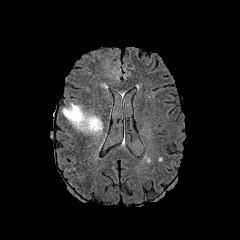
FLAIR MR image.
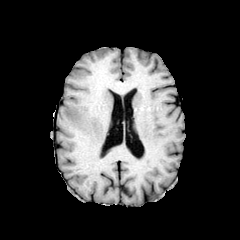
T1-weighted MR image.
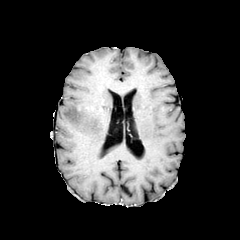
Post-contrast T1-weighted MR image of the same slice.
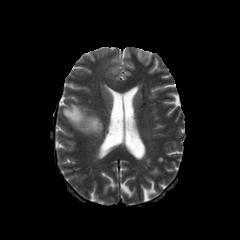
T2-weighted MR image.
Head
The edema is at [x1=62, y1=103, x2=103, y2=136].